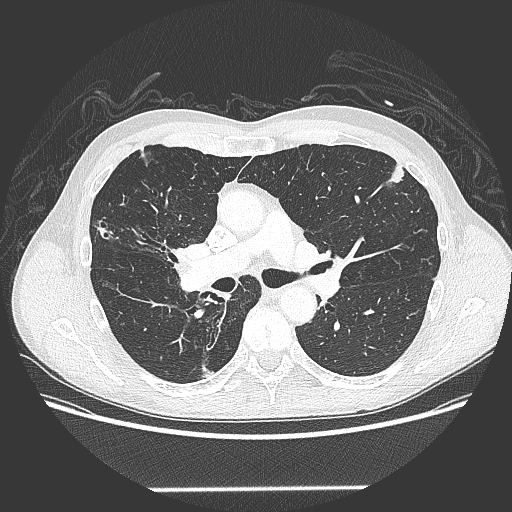
CT; Thorax
lung tumor: [382,164,404,188]